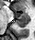

35x40 | MRI slice | Medial temporal lobe

Anterior hippocampus: box(17, 13, 28, 19).
Posterior hippocampus: box(16, 20, 28, 27).